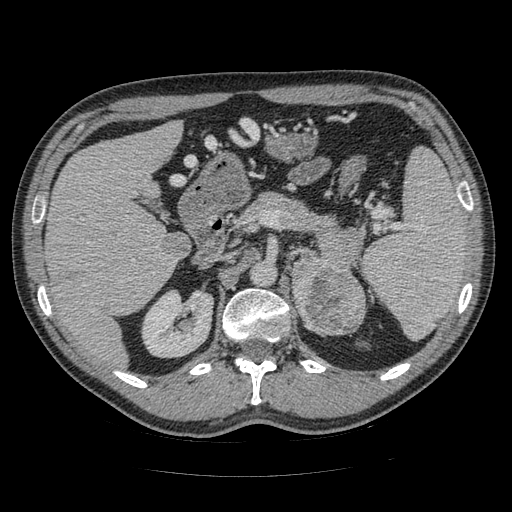
CT; Abdomen
Findings:
- pancreas: [x1=245, y1=191, x2=362, y2=277]
- pancreatic tumor: [x1=292, y1=259, x2=365, y2=335]